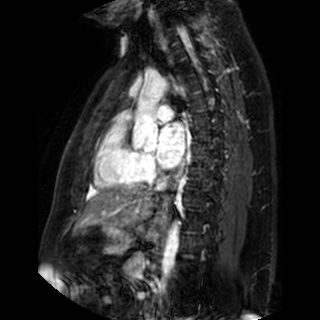 Heart; MRI slice
The left atrium lies within <box>157,123,185,168</box>.